Slice 234/410, Field of view 365 mm wide, 1.50 mm slice spacing, Abdomen, Computed tomography

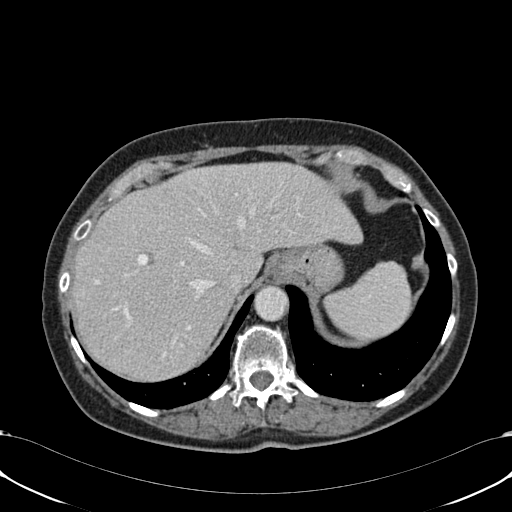

<segmentation>
  <liver>[72, 162, 360, 378]</liver>
</segmentation>